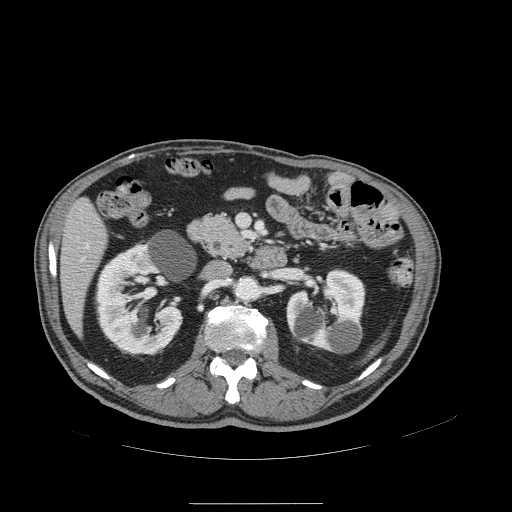 Image size 512x512 | CT slice
Pancreas — <bbox>199, 211, 255, 262</bbox>.